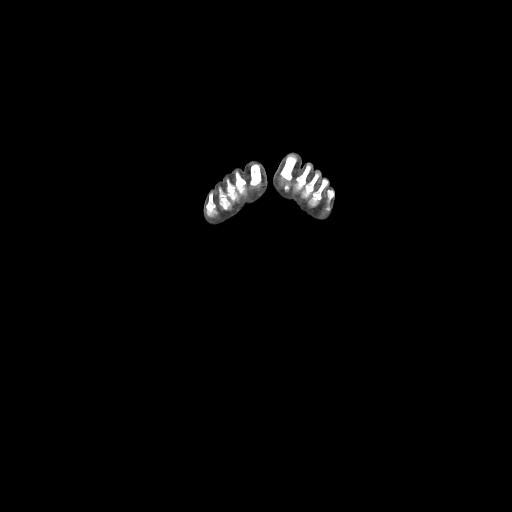 CT slice

6 bone regions are located at 219:172:245:208, 250:164:260:185, 280:155:296:180, 296:164:319:196, 311:179:327:205, 206:193:214:215.